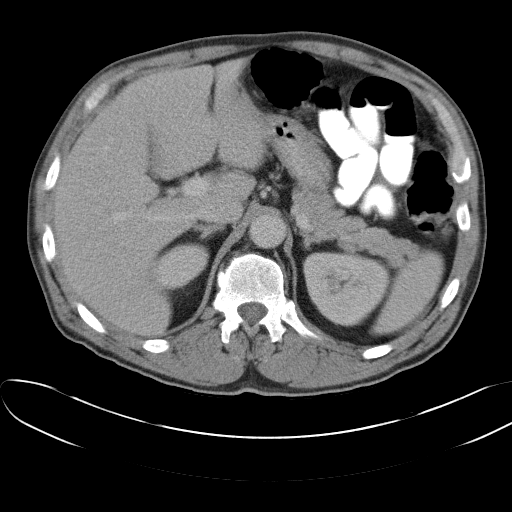 512x512 | Computed tomography
Spleen = <bbox>373, 252, 442, 334</bbox>.